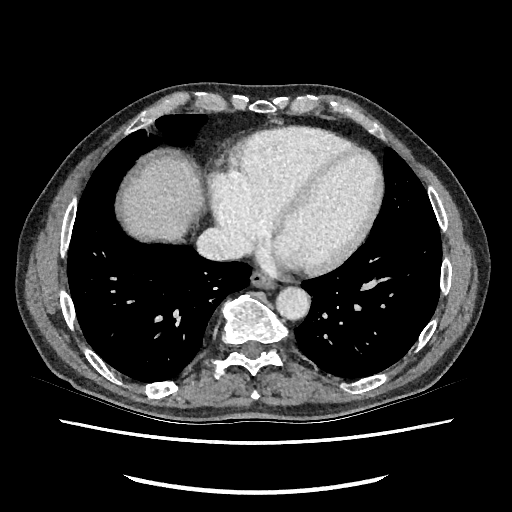 CT slice; Image size 512x512

liver:
  - (122,158,200,240)